Brain; Image size 240x240
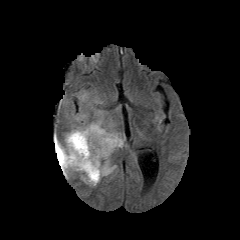
FLAIR MR image.
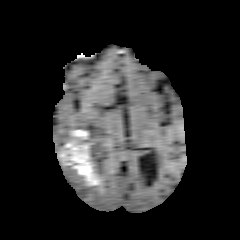
T1-weighted MR.
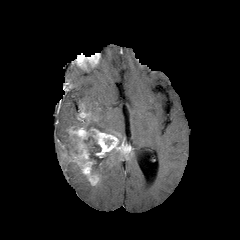
Post-contrast T1-weighted magnetic resonance.
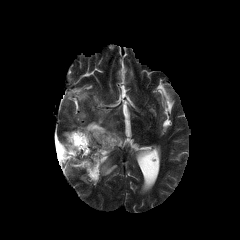
T2-weighted MRI.
Enhancing tumor: 57, 127, 126, 184.
Edema: 65, 164, 95, 186; 60, 126, 77, 147; 96, 148, 119, 184; 88, 141, 99, 158; 86, 111, 124, 141.
Non-enhancing tumor core: 83, 136, 96, 145; 89, 156, 103, 177; 66, 135, 76, 152; 55, 138, 63, 163.